Abdomen. CT slice. 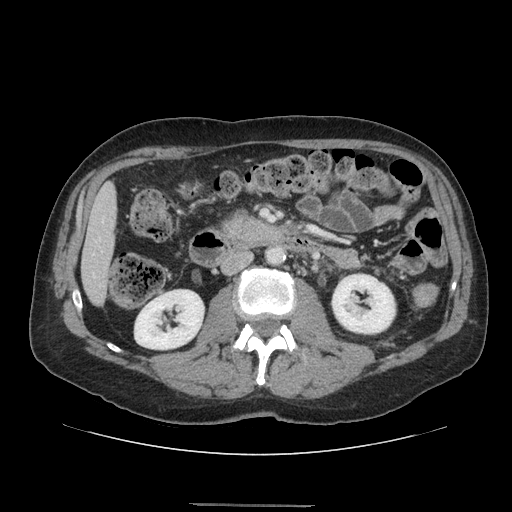
pancreas: <box>226,216,271,239</box>